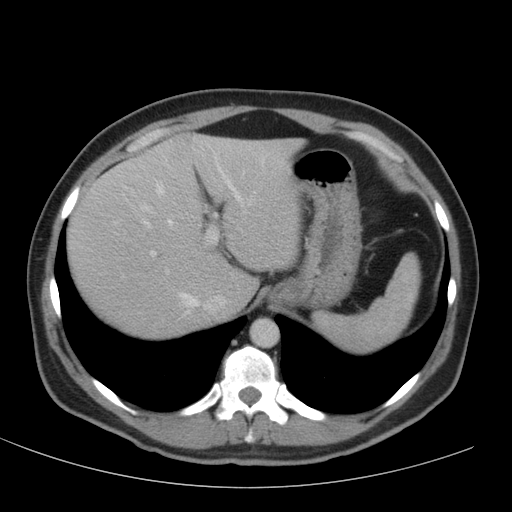

Liver, CT

Annotated regions:
* liver: 68,133,301,335